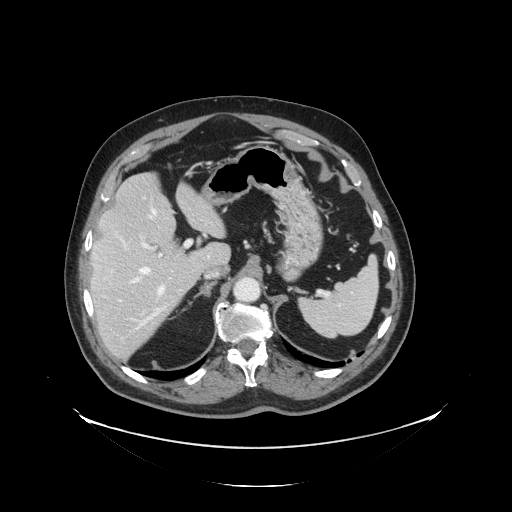 Computed tomography. Abdomen. 512x512 px. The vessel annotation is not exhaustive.
9 hepatic vessel regions appear at (left=129, top=278, right=139, bottom=283), (left=160, top=253, right=162, bottom=256), (left=137, top=309, right=160, bottom=328), (left=140, top=267, right=151, bottom=276), (left=143, top=312, right=144, bottom=313), (left=158, top=285, right=165, bottom=295), (left=148, top=208, right=155, bottom=218), (left=119, top=300, right=121, bottom=302), (left=142, top=243, right=155, bottom=250).